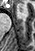
Hippocampus, Magnetic resonance, Image size 35x51
anterior hippocampus: x1=19, y1=6, x2=21, y2=11